Brain; Image size 240x240; Slice index 75
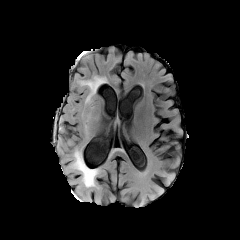
FLAIR magnetic resonance.
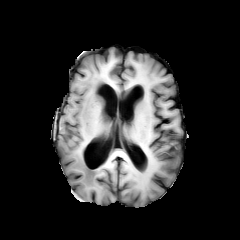
T1-weighted MR image.
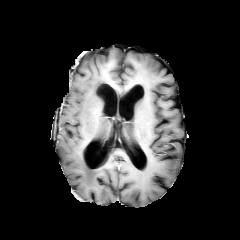
Post-contrast T1-weighted MRI.
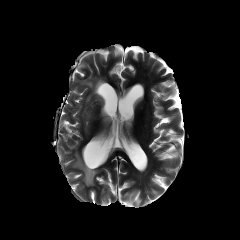
Same slice, T2-weighted MR image.
* edema: l=57, t=138, r=63, b=150; l=81, t=78, r=104, b=100; l=66, t=150, r=99, b=187